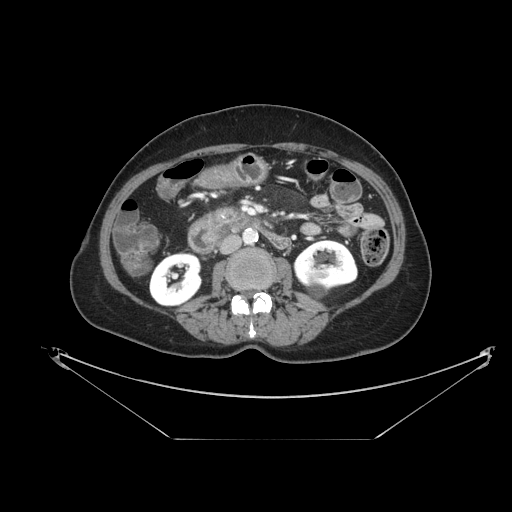

Abdomen | Computed tomography
Pancreas: box(210, 208, 240, 230).